CT scan slice; Slice index 301; Liver
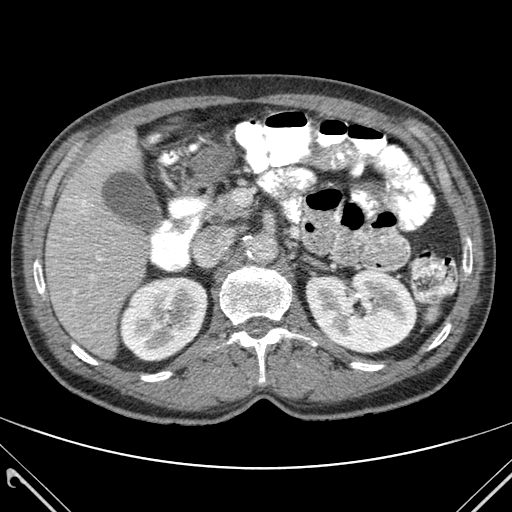

2 kidney regions are bounded by x1=307 y1=270 x2=415 y2=351, x1=121 y1=278 x2=206 y2=359. 8 bone regions appear at x1=429 y1=324 x2=450 y2=348, x1=227 y1=328 x2=301 y2=381, x1=72 y1=345 x2=97 y2=364, x1=351 y1=362 x2=382 y2=370, x1=142 y1=372 x2=170 y2=381, x1=34 y1=261 x2=44 y2=293, x1=463 y1=239 x2=471 y2=272, x1=220 y1=267 x2=291 y2=324. The liver is located at x1=46 y1=130 x2=152 y2=359.